Field of view 36x52 mm. Slice 24 of 36. MR image. Medial temporal lobe. 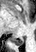

The posterior hippocampus is bounded by box(14, 37, 24, 45).